Field of view 240 mm wide, 1.00 mm slice spacing; Slice index 116; 240x240; Head
FLAIR MR.
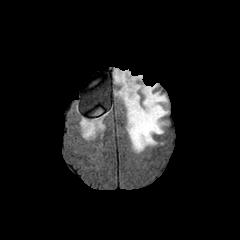
T1-weighted MR image.
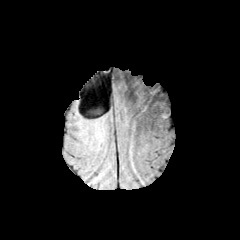
Post-contrast T1-weighted magnetic resonance.
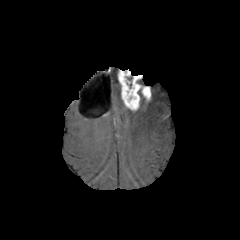
T2-weighted magnetic resonance.
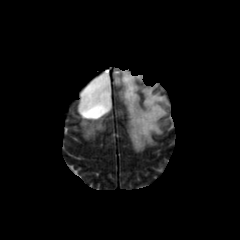
enhancing tumor: left=118, top=70, right=151, bottom=110 | edema: left=113, top=69, right=119, bottom=87; left=126, top=84, right=168, bottom=151; left=81, top=120, right=103, bottom=136